Prostate, Image size 320x320
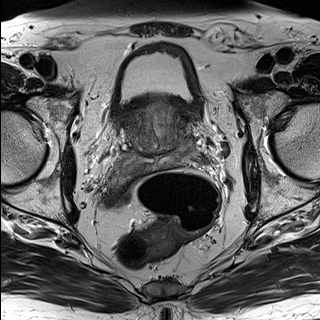
T2-weighted MR image.
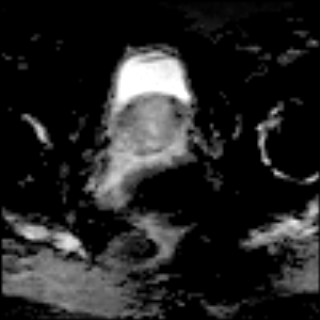
ADC MR image.
Prostate transition zone: bounding box 127, 100, 183, 153.